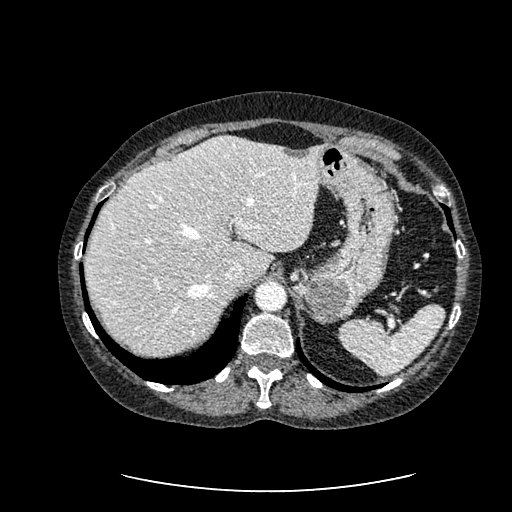

Computed tomography, Liver
Segmented structures:
• liver: <box>84,136,323,353</box>
• liver lesion: <box>282,147,310,157</box>